FLAIR MRI.
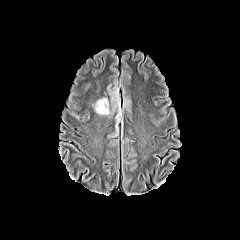
T1-weighted MR.
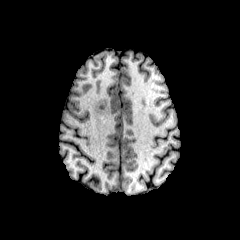
Post-contrast T1-weighted magnetic resonance.
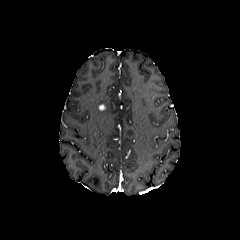
T2-weighted magnetic resonance.
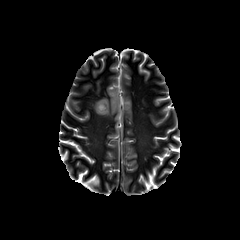
Brain | 240x240 px
The edema is at region(95, 98, 116, 115).